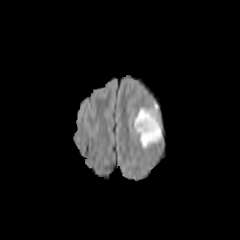
FLAIR MRI.
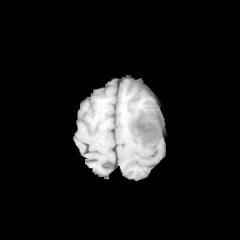
T1-weighted MR image of the same slice.
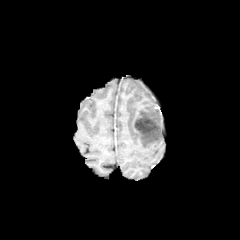
Post-contrast T1-weighted MR image of the same slice.
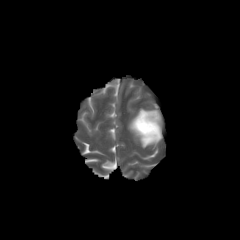
T2-weighted MRI.
240x240
Segmented structures:
- non-enhancing tumor core: [135,117,157,134]
- edema: [129,108,163,147]